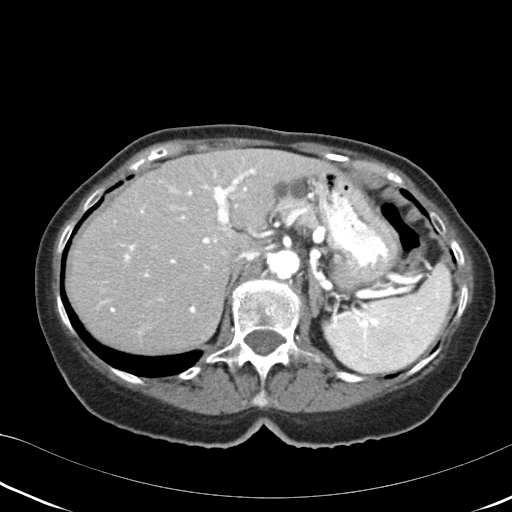
CT scan slice

<segmentation>
  <pancreatic_tumor>rect(275, 181, 308, 199)</pancreatic_tumor>
  <pancreas>rect(273, 183, 314, 214)</pancreas>
</segmentation>